FLAIR MR image.
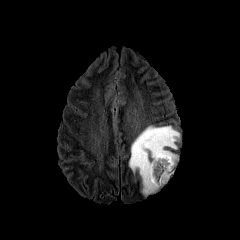
T1-weighted MR image.
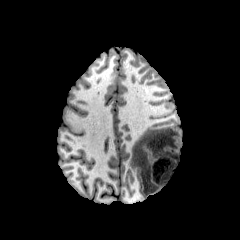
Post-contrast T1-weighted MRI.
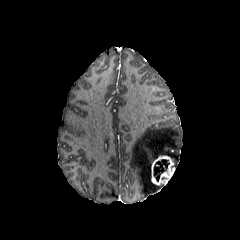
T2-weighted MR.
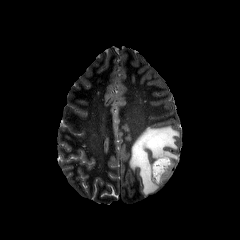
{"non-enhancing_tumor_core": ["(153,160,169,182)"], "enhancing_tumor": ["(151,156,175,184)"], "edema": ["(129,126,179,194)"]}